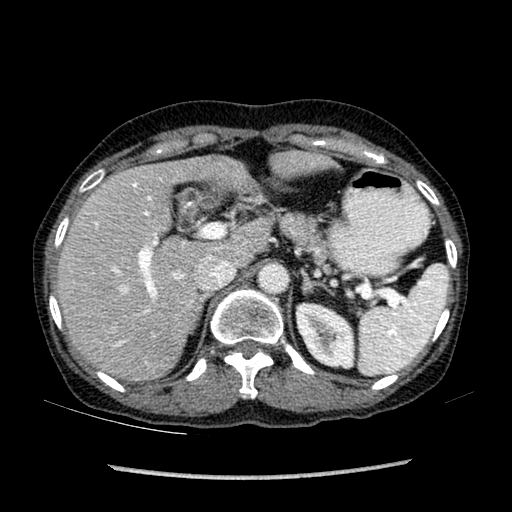

512x512 px | Computed tomography

{
  "hepatic_lesion": [
    "region(212, 154, 222, 162)"
  ],
  "liver": [
    "region(272, 153, 329, 175)",
    "region(58, 158, 270, 379)"
  ],
  "kidney": [
    "region(297, 304, 352, 366)"
  ]
}